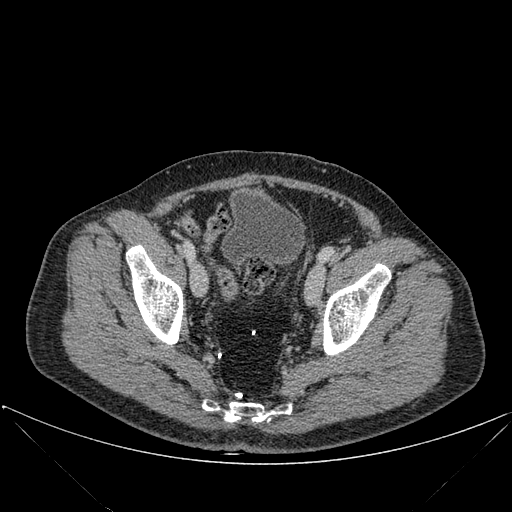

CT slice

bone:
  - bbox=[202, 402, 291, 424]
  - bbox=[323, 264, 390, 355]
  - bbox=[126, 245, 182, 344]